Slice index 72; Image width 240 mm; 240x240
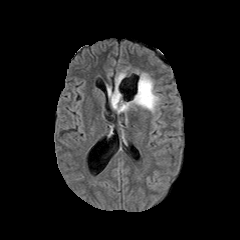
FLAIR MR image.
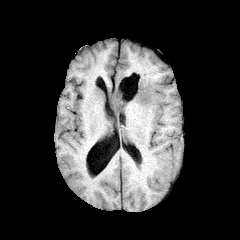
T1-weighted magnetic resonance.
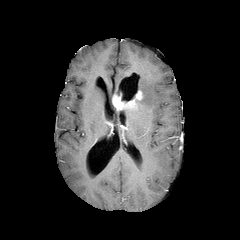
Post-contrast T1-weighted MRI.
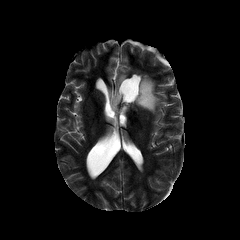
T2-weighted MR.
enhancing_tumor:
  - 112 90 142 110
edema:
  - 131 73 161 113
  - 108 88 115 110
  - 114 72 135 101
non-enhancing_tumor_core:
  - 136 84 149 104